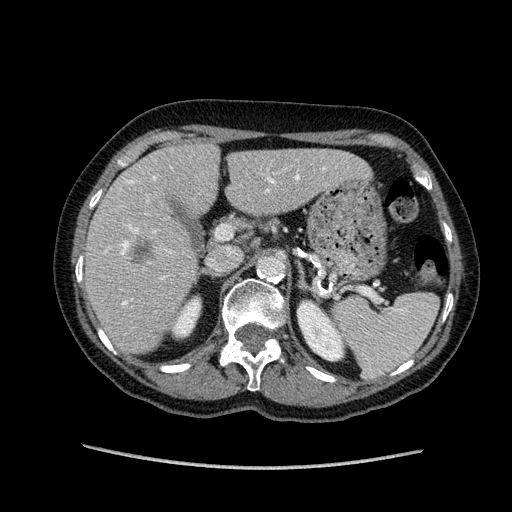 CT image. liver lesion: {"x1": 129, "y1": 240, "x2": 149, "y2": 262} | kidney: {"x1": 298, "y1": 302, "x2": 342, "y2": 359}, {"x1": 174, "y1": 300, "x2": 199, "y2": 335} | liver: {"x1": 86, "y1": 146, "x2": 365, "y2": 349}